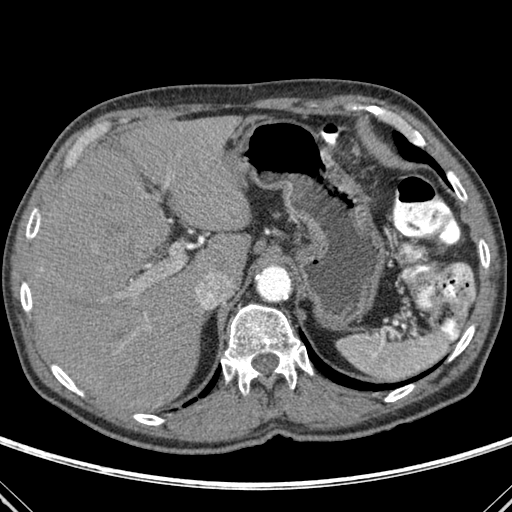
CT slice
bone:
  - region(133, 414, 163, 425)
  - region(412, 131, 425, 146)
  - region(26, 209, 40, 238)
  - region(51, 365, 83, 395)
  - region(447, 172, 467, 201)
  - region(385, 384, 414, 401)
  - region(449, 325, 474, 360)
  - region(479, 240, 489, 268)
  - region(221, 304, 313, 393)
  - region(20, 282, 32, 311)
lung:
  - region(199, 366, 220, 397)
  - region(300, 331, 440, 390)
  - region(393, 131, 451, 187)
  - region(183, 398, 196, 406)
liver:
  - region(26, 116, 251, 410)